Brain, Slice 103/155
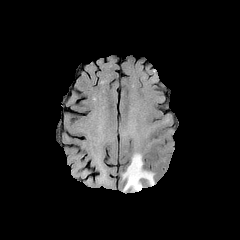
FLAIR MR image.
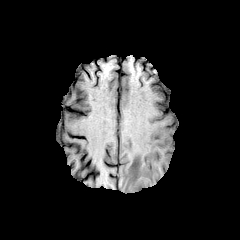
T1-weighted MR image.
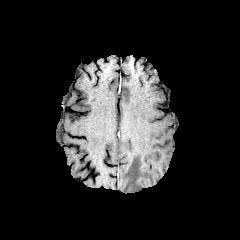
Same slice, post-contrast T1-weighted MR.
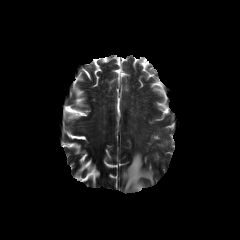
T2-weighted MRI.
Findings:
- edema: 123 154 154 191